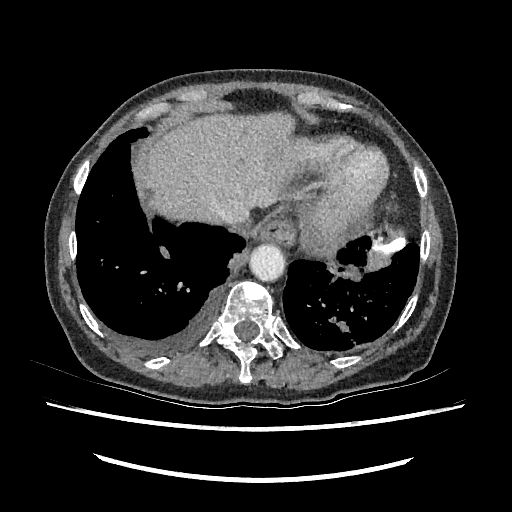
CT slice

Liver lesion: bounding box 146:189:155:199.
Liver: bounding box 144:112:309:221.